Slice index 589; CT; Abdomen; Field of view 438 mm wide, 0.70 mm slice spacing

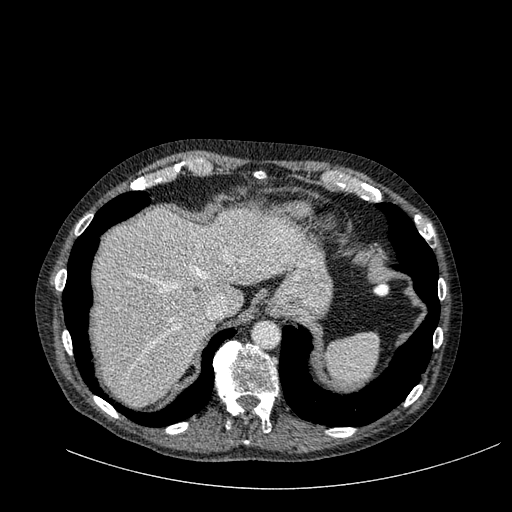 Segmented structures:
* liver: box=[94, 210, 302, 404]